Slice 195/260, Computed tomography, 512x512
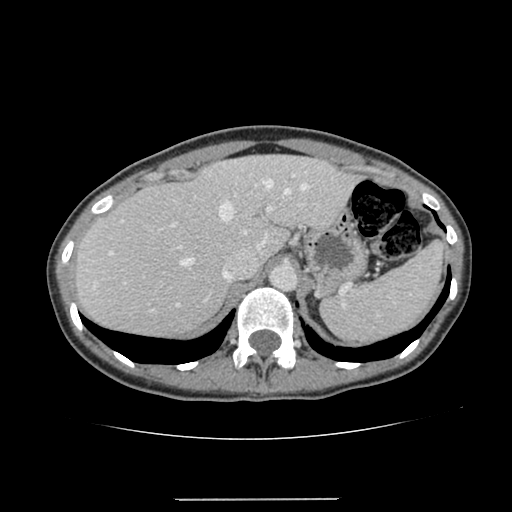
liver: region(78, 155, 361, 338)